Field of view 374x374 mm; Slice 43 of 98; CT image

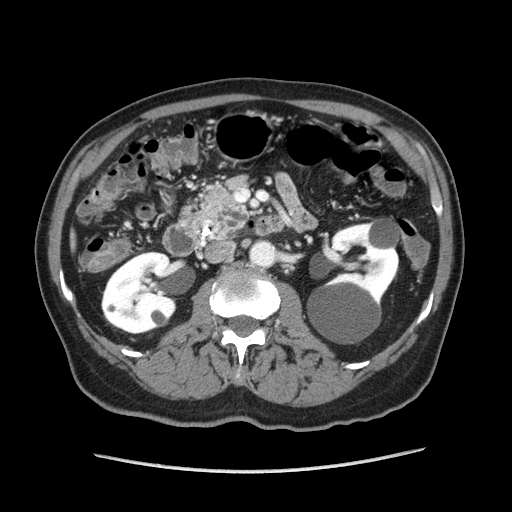

Pancreas = (195, 177, 248, 238).